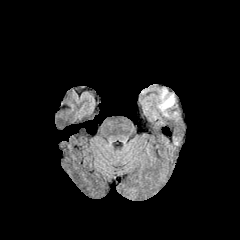
FLAIR magnetic resonance.
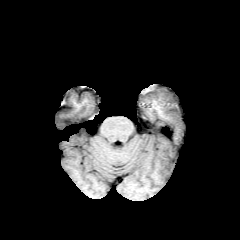
Same slice, T1-weighted magnetic resonance.
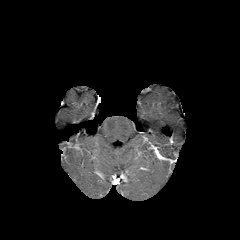
Same slice, post-contrast T1-weighted MR.
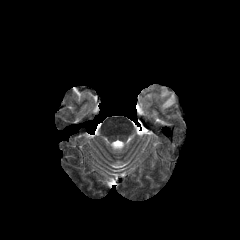
Same slice, T2-weighted magnetic resonance.
Image size 240x240
{"edema": ["(141,87,178,119)"]}